Image width 411 mm | Computed tomography | Abdomen
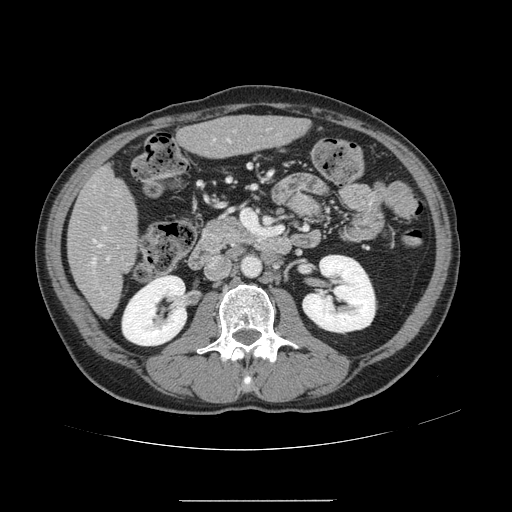 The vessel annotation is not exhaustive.
6 hepatic vessel regions are located at left=93, top=239, right=95, bottom=242; left=97, top=244, right=102, bottom=246; left=103, top=227, right=105, bottom=229; left=106, top=257, right=108, bottom=261; left=91, top=259, right=95, bottom=273; left=227, top=139, right=229, bottom=141.